Slice 43/155.
FLAIR MRI.
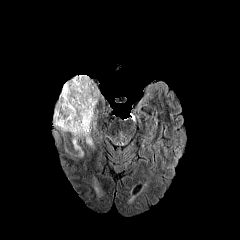
T1-weighted MR image.
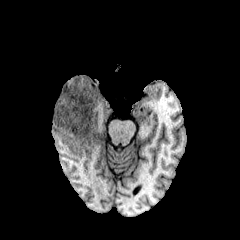
Post-contrast T1-weighted MR image.
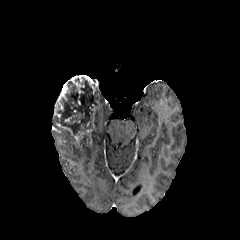
T2-weighted MR image.
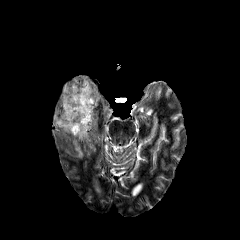
Non-enhancing tumor core at (left=52, top=76, right=102, bottom=150).
Enhancing tumor at (left=78, top=75, right=94, bottom=84), (left=74, top=131, right=85, bottom=145), (left=53, top=82, right=68, bottom=117).